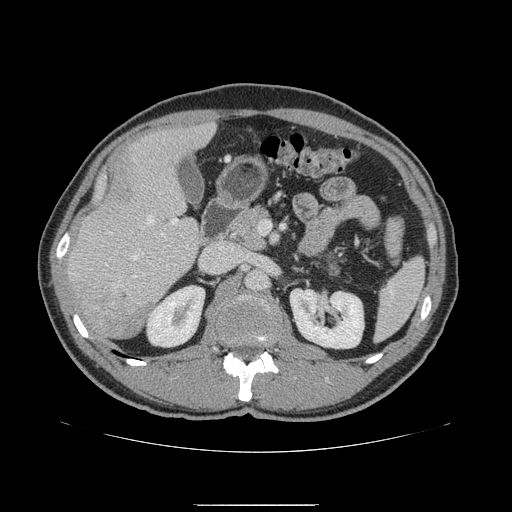

CT scan slice.

2 pancreas regions are located at (322,251,340,275), (227,206,268,251).